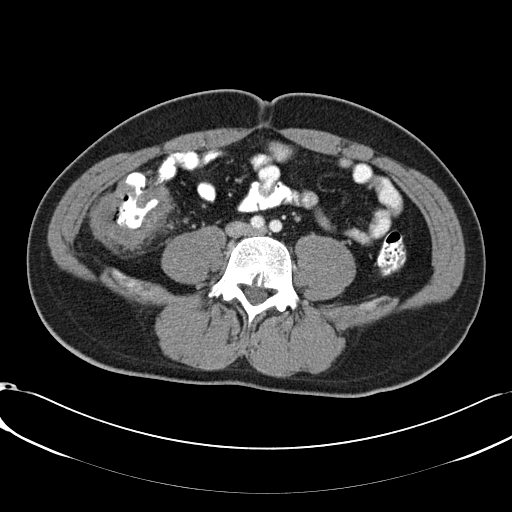 Image size 512x512 | CT

Segmented structures:
• colon tumor: l=89, t=182, r=171, b=250